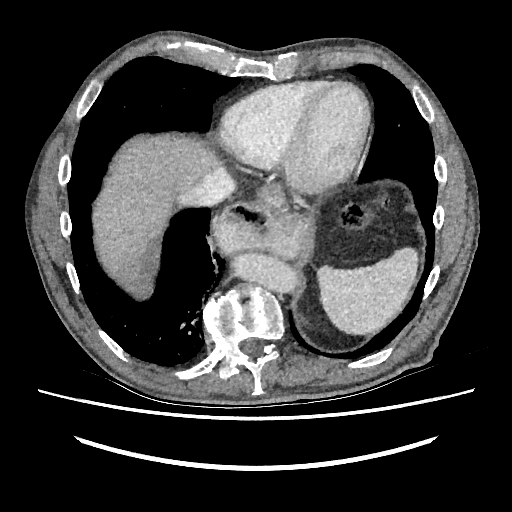

CT image
The hepatic lesion appears at l=116, t=234, r=160, b=290. The liver is located at l=93, t=134, r=222, b=286.